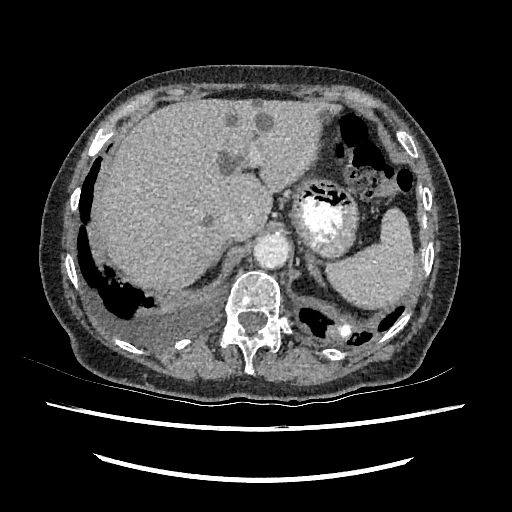
512x512. Liver. CT image.
<segmentation>
  <liver>100,99,340,291</liver>
  <liver_lesion>319,110,331,123; 203,215,211,226; 227,114,237,126; 219,153,240,175; 255,114,272,130; 253,100,263,107</liver_lesion>
</segmentation>